Computed tomography. Slice index 557. Thorax. 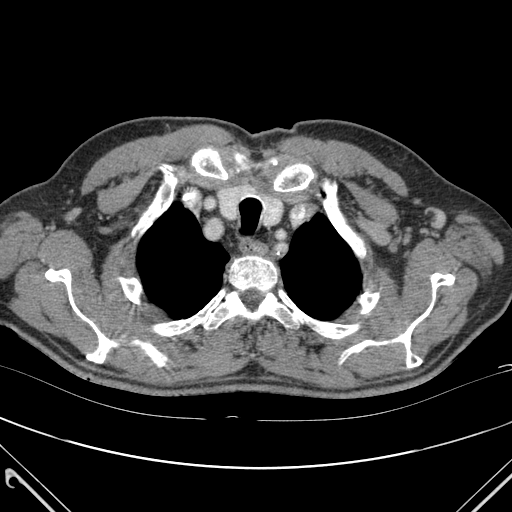
Segmented structures:
- bone: x1=360 y1=292 x2=378 y2=313, x1=192 y1=146 x2=231 y2=179, x1=324 y1=182 x2=364 y2=255, x1=154 y1=290 x2=358 y2=338, x1=392 y1=302 x2=432 y2=367, x1=45 y1=269 x2=116 y2=362, x1=274 y1=164 x2=313 y2=191, x1=344 y1=340 x2=386 y2=356, x1=119 y1=278 x2=141 y2=303, x1=137 y1=165 x2=176 y2=233, x1=235 y1=154 x2=244 y2=166, x1=230 y1=256 x2=276 y2=291, x1=431 y1=273 x2=454 y2=299, x1=141 y1=343 x2=166 y2=366
- lung: x1=280 y1=214 x2=361 y2=320, x1=136 y1=202 x2=229 y2=319